FLAIR magnetic resonance.
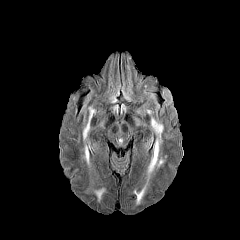
T1-weighted MRI.
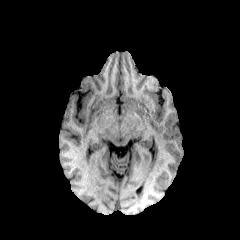
Post-contrast T1-weighted MRI.
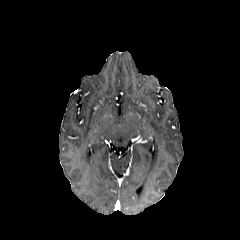
T2-weighted MRI.
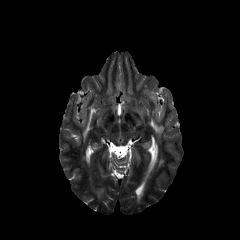
Brain
<segmentation>
  <edema>(left=134, top=180, right=147, bottom=204), (left=151, top=118, right=162, bottom=134), (left=84, top=147, right=89, bottom=165), (left=82, top=107, right=95, bottom=141), (left=147, top=138, right=163, bottom=179), (left=94, top=188, right=104, bottom=200)</edema>
</segmentation>